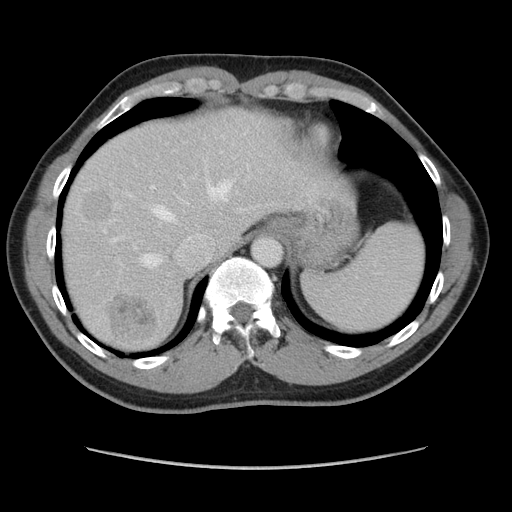

Image size 512x512 | Abdomen | CT image

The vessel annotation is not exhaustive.
Hepatic vessel = x1=179 y1=198 x2=188 y2=204, x1=128 y1=193 x2=133 y2=197, x1=184 y1=183 x2=185 y2=186, x1=151 y1=185 x2=154 y2=189, x1=140 y1=254 x2=161 y2=267, x1=179 y1=176 x2=182 y2=177, x1=111 y1=236 x2=124 y2=241, x1=206 y1=180 x2=231 y2=200, x1=104 y1=230 x2=106 y2=231, x1=134 y1=247 x2=136 y2=248, x1=114 y1=203 x2=120 y2=208, x1=152 y1=205 x2=175 y2=221, x1=239 y1=209 x2=245 y2=211.
Liver tumor = x1=82 y1=192 x2=112 y2=221, x1=109 y1=294 x2=157 y2=344.